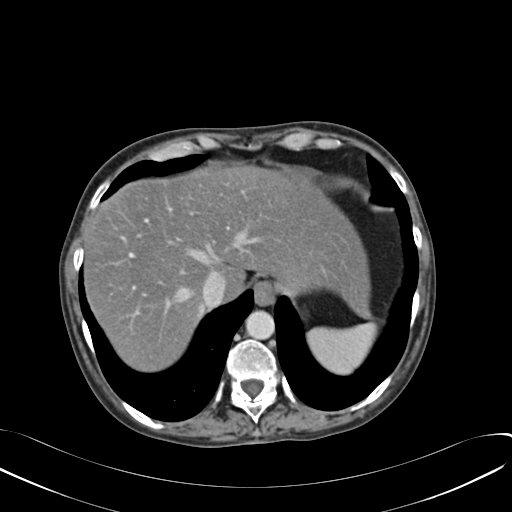 Abdomen; CT scan slice; 512x512
Liver at 84, 166, 369, 371.